Head | Slice 100 of 155
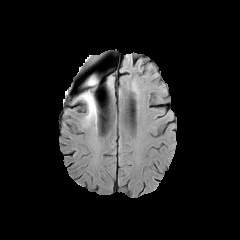
FLAIR MR.
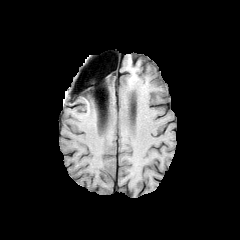
T1-weighted MR image.
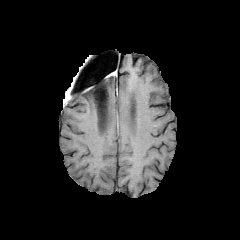
Post-contrast T1-weighted MR.
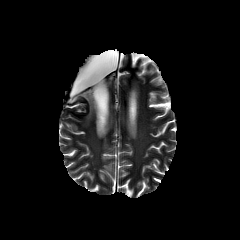
T2-weighted MRI of the same slice.
The non-enhancing tumor core is located at bbox(87, 77, 98, 107). 2 edema regions appear at bbox(76, 86, 98, 127); bbox(64, 87, 71, 104).